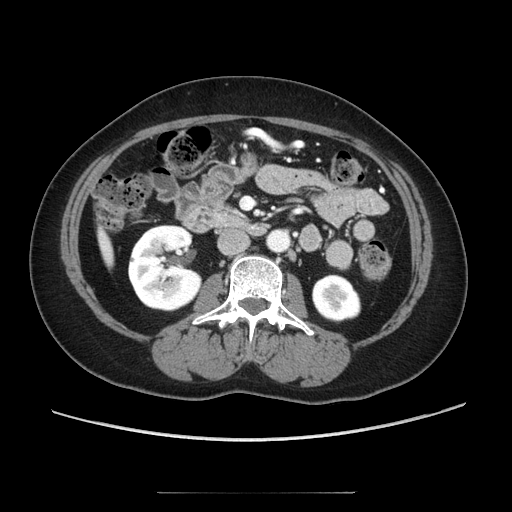
Computed tomography; Abdomen
pancreas: 214, 204, 239, 216